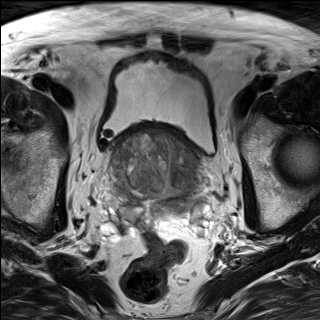
T2-weighted MR image.
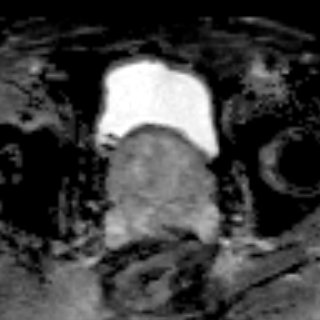
Same slice, ADC magnetic resonance.
320x320 px.
prostate_transition_zone:
  - bbox=[106, 132, 205, 217]